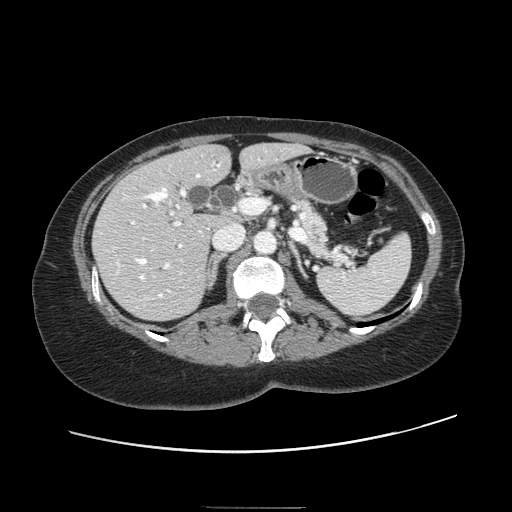

Computed tomography

pancreas:
  - l=296, t=198, r=349, b=265